CT | Pelvis | Slice 134 of 836

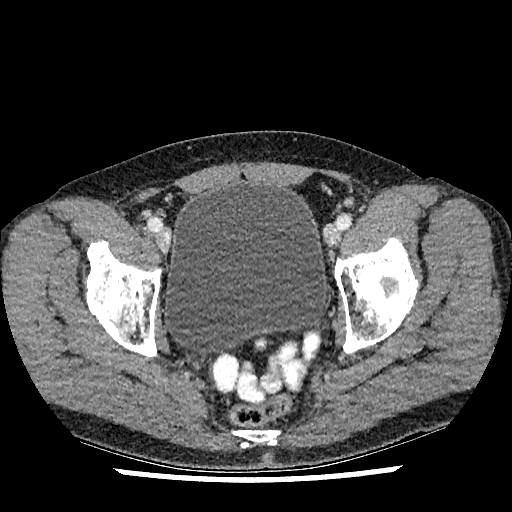 Urinary bladder: bounding box l=164, t=183, r=327, b=355.